Liver, CT slice
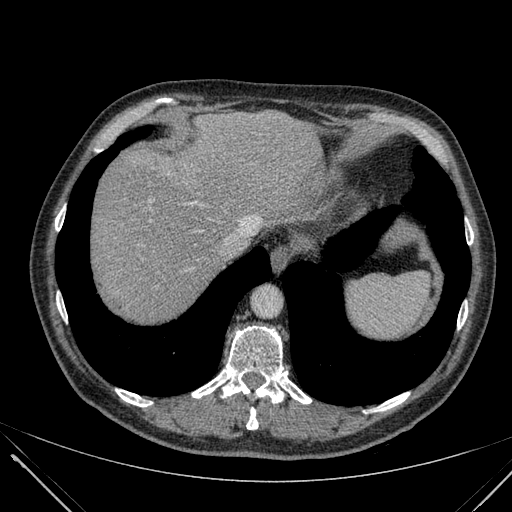
{
  "liver": [
    "box=[91, 110, 328, 323]"
  ]
}